240x240 px, Field of view 240 mm wide, 1.00 mm slice spacing, Brain, Slice 90/155
FLAIR magnetic resonance.
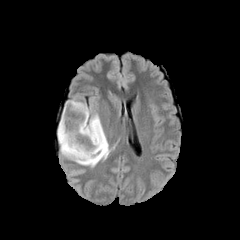
T1-weighted MR.
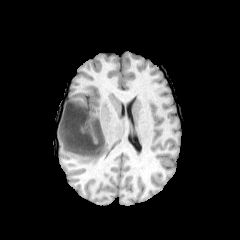
Post-contrast T1-weighted MR.
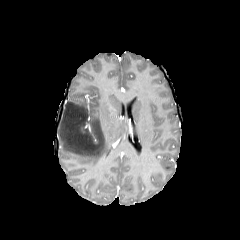
T2-weighted MR image.
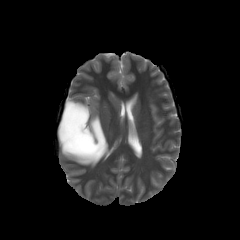
Non-enhancing tumor core at 60, 100, 104, 159.
Edema at 57, 103, 114, 166.